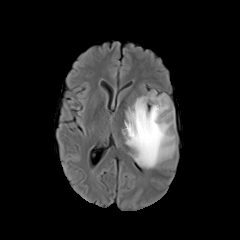
FLAIR MR image.
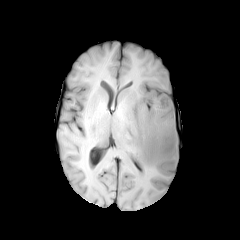
Same slice, T1-weighted magnetic resonance.
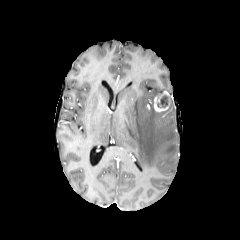
Post-contrast T1-weighted magnetic resonance.
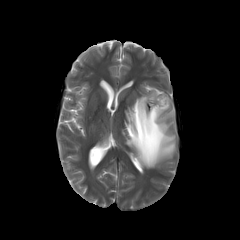
T2-weighted magnetic resonance of the same slice.
Non-enhancing tumor core: bounding box (x1=151, y1=92, x2=171, y2=112).
Enhancing tumor: bounding box (x1=154, y1=97, x2=167, y2=111).
Edema: bounding box (x1=121, y1=89, x2=178, y2=170).